FLAIR magnetic resonance.
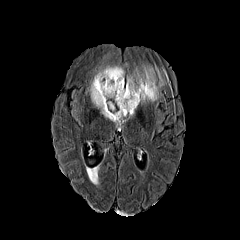
T1-weighted magnetic resonance.
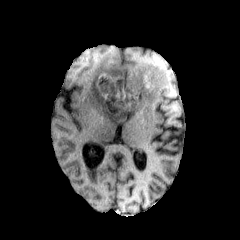
Post-contrast T1-weighted magnetic resonance.
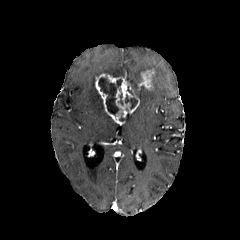
T2-weighted MR image.
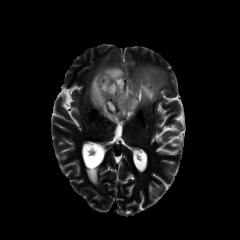
Head.
edema: 126 63 169 109, 86 55 124 121 | non-enhancing tumor core: 99 77 122 117, 125 94 137 109 | enhancing tumor: 137 68 155 90, 95 73 139 124